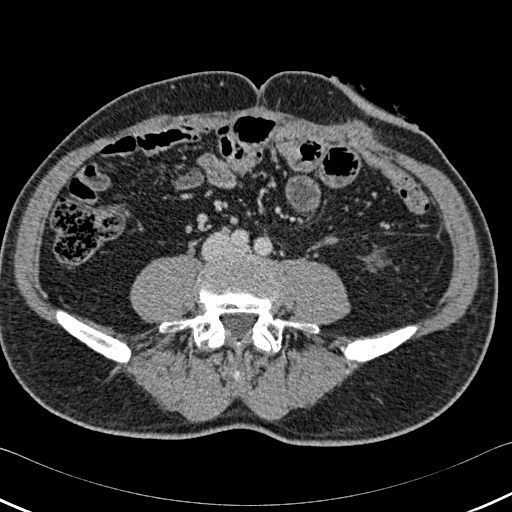 CT slice; 512x512

bone:
  - 57 312 130 361
  - 160 264 318 351
  - 342 327 416 360